Brain
FLAIR MR.
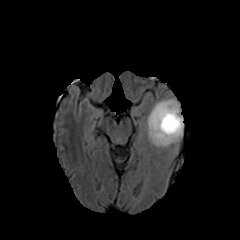
T1-weighted magnetic resonance.
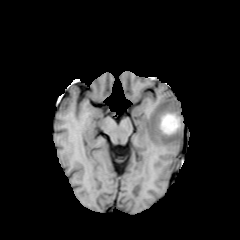
Post-contrast T1-weighted magnetic resonance.
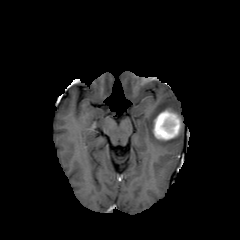
T2-weighted MR image.
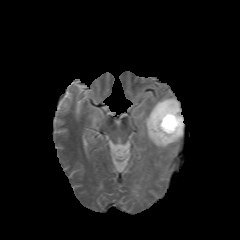
The non-enhancing tumor core is located at 152, 100, 180, 137. The enhancing tumor appears at 159, 113, 179, 134. The edema lies within 140, 93, 183, 151.